Brain
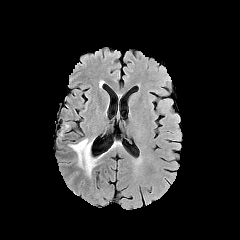
FLAIR MR.
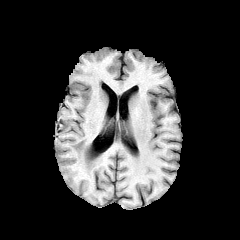
T1-weighted MR image.
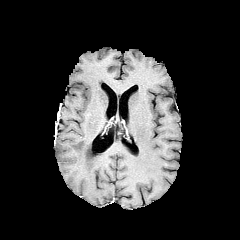
Post-contrast T1-weighted MR of the same slice.
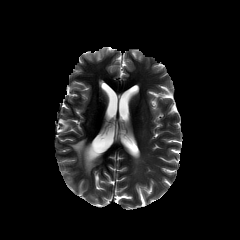
T2-weighted magnetic resonance.
edema: region(68, 138, 99, 175)